Slice 67 of 155, Image width 240 mm
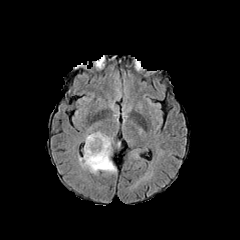
FLAIR magnetic resonance.
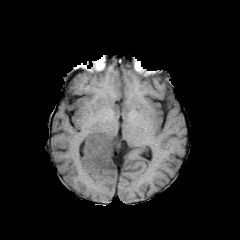
T1-weighted MR image of the same slice.
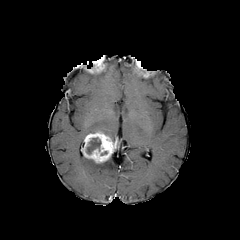
Post-contrast T1-weighted MR.
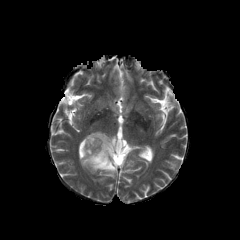
Same slice, T2-weighted MR.
The enhancing tumor appears at rect(81, 131, 120, 163). The non-enhancing tumor core lies within rect(87, 138, 100, 153). The edema is at rect(78, 157, 116, 174).